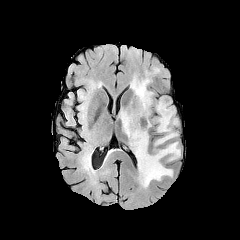
FLAIR MR image.
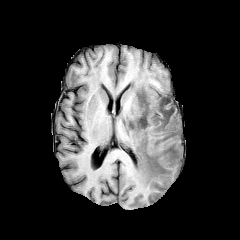
T1-weighted MR.
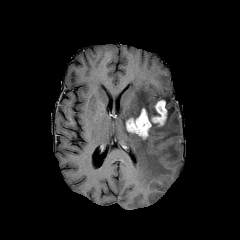
Same slice, post-contrast T1-weighted MR image.
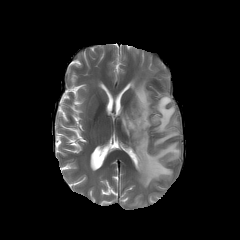
T2-weighted MRI.
Head
2 enhancing tumor regions appear at 126,108,151,138; 152,100,167,125. The non-enhancing tumor core lies within 137,104,173,129. The edema is bounded by 119,70,180,187.